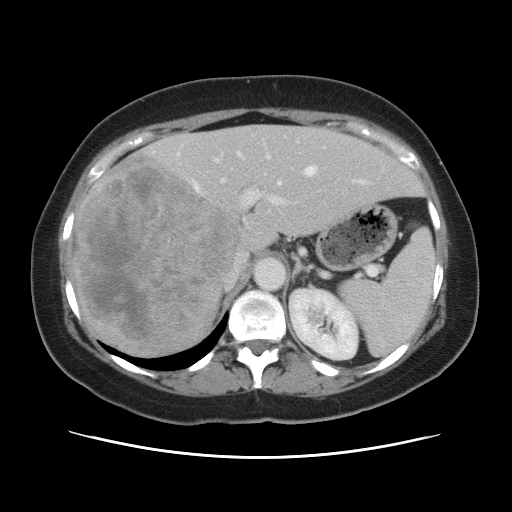
CT image; Liver; Image size 512x512
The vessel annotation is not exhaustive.
The liver tumor is at 78,156,241,352. 13 hepatic vessel regions appear at 266,155,269,158; 252,238,256,242; 356,180,367,183; 194,183,198,188; 215,156,221,162; 224,251,246,289; 237,152,241,155; 306,166,316,175; 301,250,303,251; 278,181,280,185; 244,218,248,226; 239,190,287,207; 222,179,224,181.